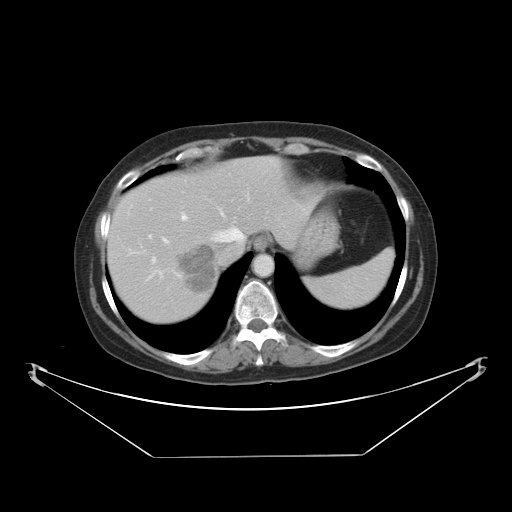

CT
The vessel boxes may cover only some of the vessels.
- liver tumor: box(176, 244, 215, 294)
- hepatic vessel: box(149, 235, 151, 237); box(182, 214, 186, 219); box(152, 258, 155, 262); box(160, 272, 161, 275); box(216, 229, 242, 241); box(163, 238, 167, 241); box(148, 275, 151, 278)